CT slice. Chest.

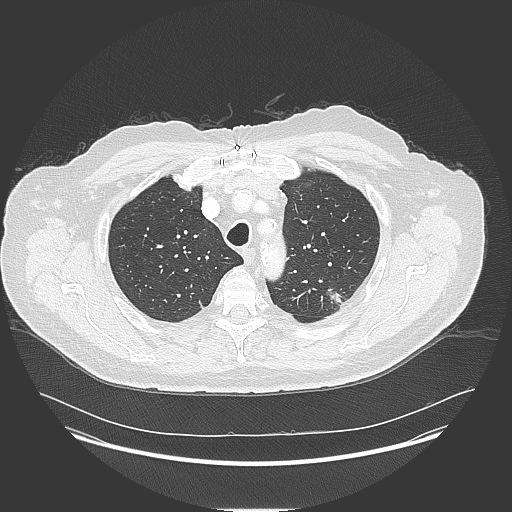

Lung tumor: bounding box region(326, 289, 343, 305).